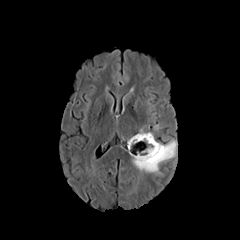
FLAIR MR image.
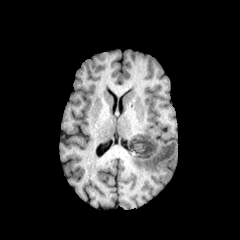
T1-weighted MR.
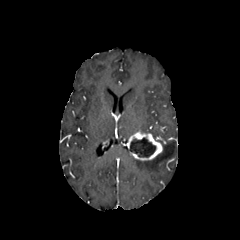
Post-contrast T1-weighted MR.
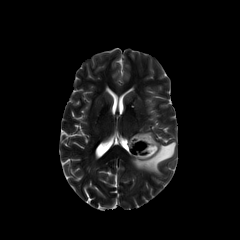
T2-weighted MR image of the same slice.
The edema is located at 132:141:176:173. The non-enhancing tumor core lies within 130:137:155:157. The enhancing tumor is bounded by 128:130:162:160.